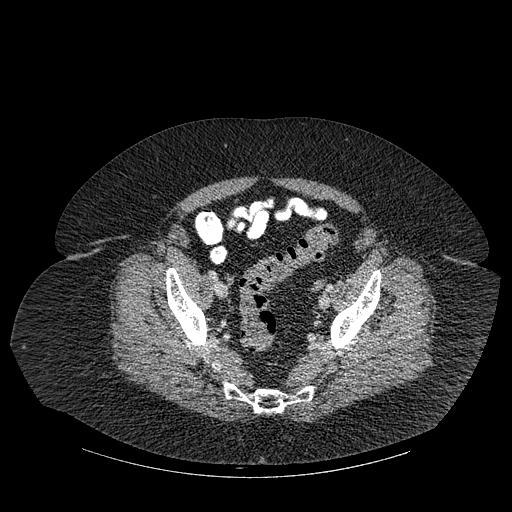

512x512 px | CT scan slice
bone: (left=224, top=382, right=313, bottom=413), (left=166, top=268, right=208, bottom=351), (left=327, top=270, right=381, bottom=351)